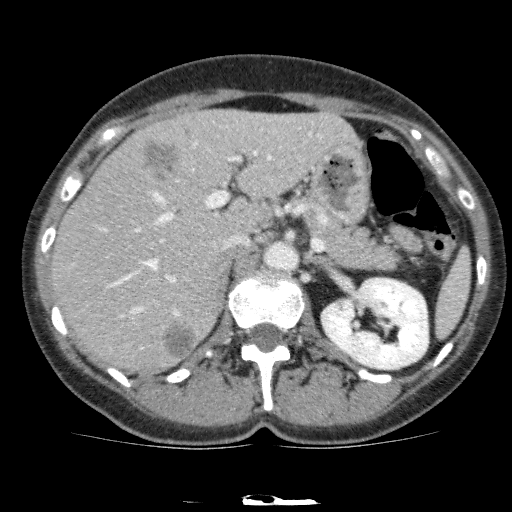
CT. Image size 512x512.
The liver is at 50:109:361:373. The kidney is bounded by 322:278:428:368. 3 hepatic lesion regions appear at 139:136:181:181, 161:320:198:361, 179:122:191:142.